Field of view 383x383 mm | CT image | Slice index 182 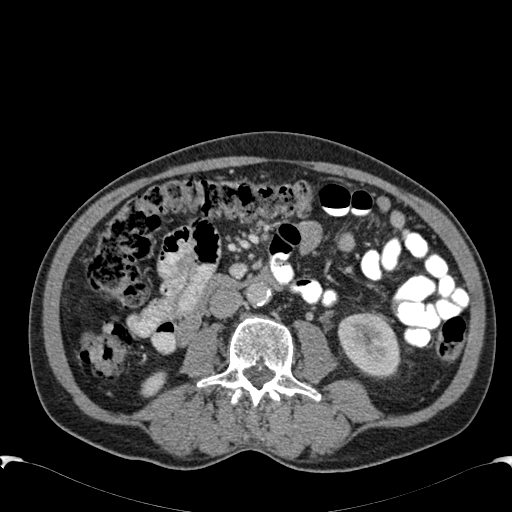 kidney:
  - (x1=337, y1=315, x2=399, y2=376)
  - (x1=142, y1=372, x2=164, y2=396)